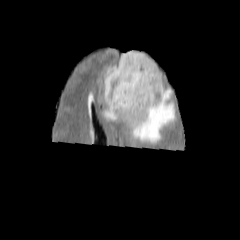
FLAIR MR image.
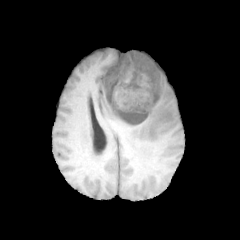
T1-weighted MR image of the same slice.
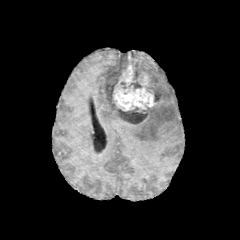
Same slice, post-contrast T1-weighted magnetic resonance.
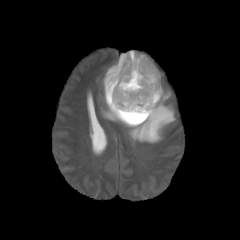
T2-weighted MRI.
Brain
2 enhancing tumor regions are bounded by [x1=137, y1=72, x2=152, y2=86], [x1=113, y1=52, x2=155, y2=112]. 3 non-enhancing tumor core regions are bounded by [x1=114, y1=106, x2=151, y2=124], [x1=102, y1=53, x2=128, y2=108], [x1=129, y1=52, x2=162, y2=102]. The edema appears at [x1=101, y1=68, x2=175, y2=143].